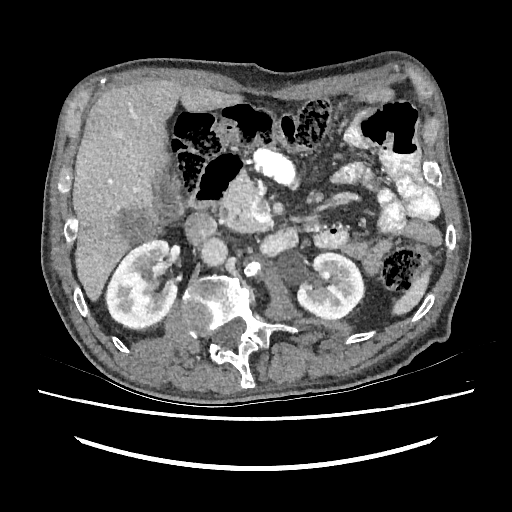
CT, Abdomen
The liver appears at 74:81:241:300. 2 focal liver lesion regions appear at 82:224:93:233, 111:207:158:243. 2 kidney regions appear at 298:253:363:319, 107:240:176:327.